Slice 113 of 192, 512x512 px, Liver, Computed tomography

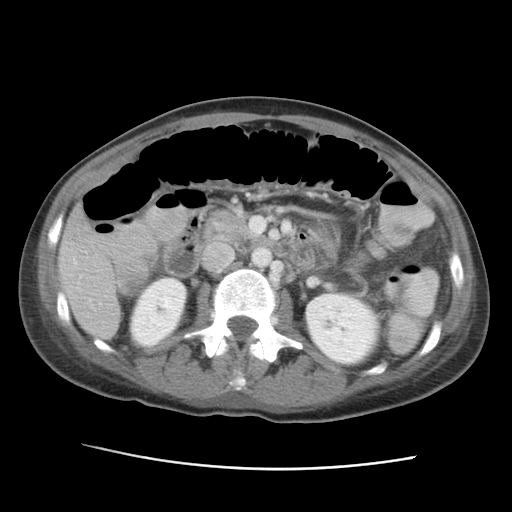 liver: bbox=[59, 206, 116, 334] | kidney: bbox=[305, 293, 378, 363]; bbox=[132, 279, 185, 345]